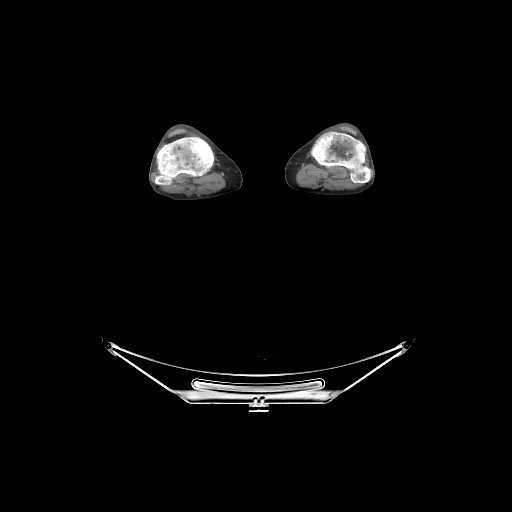 CT image

• bone: [311, 132, 370, 182], [155, 137, 213, 184]